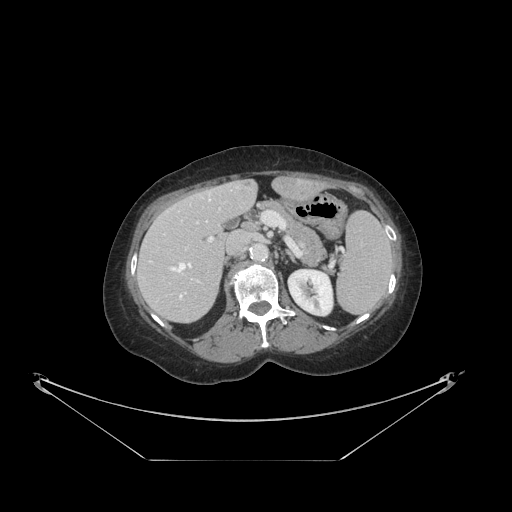
Abdomen | CT image | Image size 512x512
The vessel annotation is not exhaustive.
Hepatic vessel: region(196, 221, 197, 223); region(262, 210, 281, 228); region(169, 263, 184, 271); region(208, 237, 213, 241); region(180, 295, 181, 298); region(208, 199, 210, 200); region(187, 263, 191, 266).